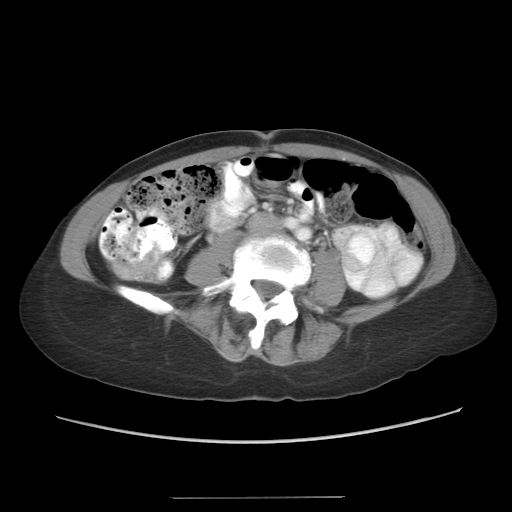

512x512 px; CT slice

{"colon_tumor": ["x1=113, y1=228, x2=166, y2=282"]}